FLAIR MR image.
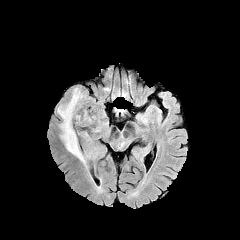
T1-weighted MR.
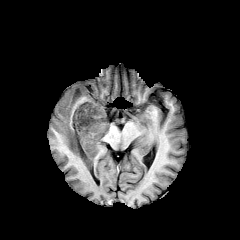
Post-contrast T1-weighted MR.
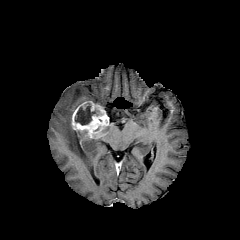
T2-weighted magnetic resonance.
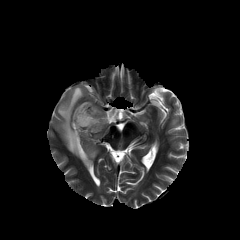
240x240.
enhancing tumor: bbox(72, 101, 108, 139) | edema: bbox(57, 87, 100, 168) | non-enhancing tumor core: bbox(75, 103, 98, 124)